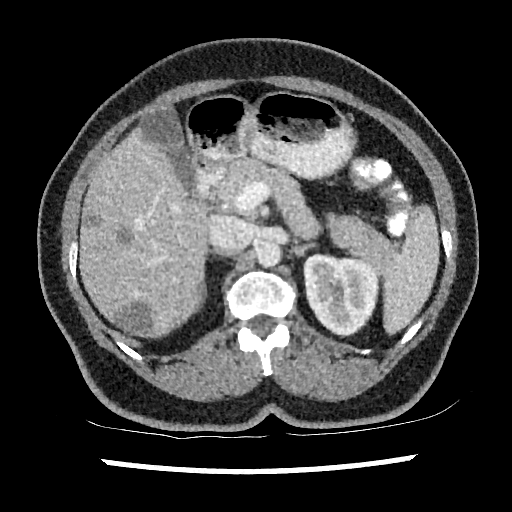

CT scan slice.

* kidney: (left=304, top=255, right=377, bottom=334)
* liver lesion: (left=119, top=230, right=130, bottom=245), (left=84, top=215, right=97, bottom=226), (left=196, top=283, right=203, bottom=296), (left=115, top=303, right=152, bottom=335)
* liver: (left=79, top=128, right=208, bottom=337)